Brain
FLAIR MR image.
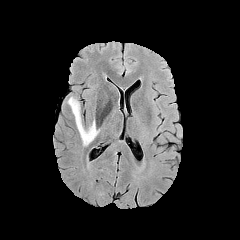
T1-weighted MR.
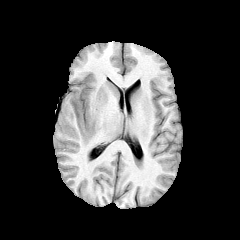
Post-contrast T1-weighted MRI.
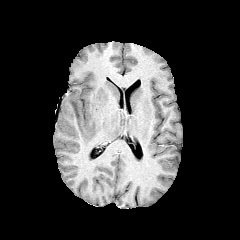
T2-weighted magnetic resonance.
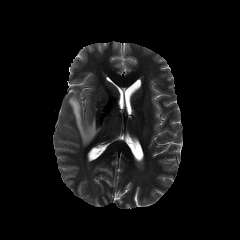
<segmentation>
  <edema>[x1=66, y1=94, x2=98, y2=145]</edema>
</segmentation>